FLAIR magnetic resonance.
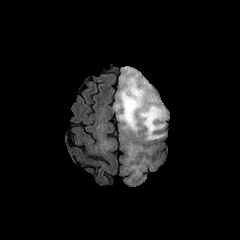
T1-weighted MRI.
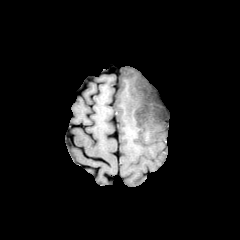
Post-contrast T1-weighted MRI.
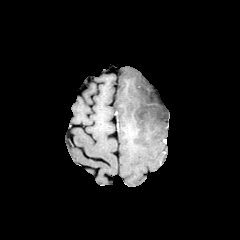
T2-weighted MRI.
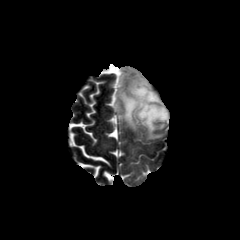
Brain
Non-enhancing tumor core: bbox(129, 78, 165, 125).
Edema: bbox(114, 68, 168, 141).